Field of view 442x442 mm. CT slice.

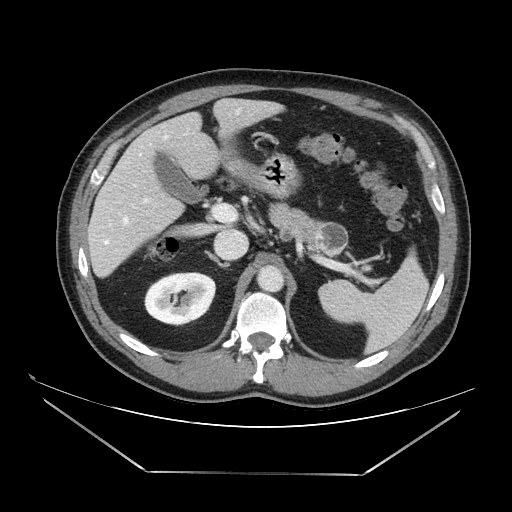
Pancreas: (x1=267, y1=201, x2=327, y2=253), (x1=357, y1=262, x2=371, y2=275).
Pancreatic tumor: (x1=315, y1=222, x2=348, y2=256).